MRI slice, Medial temporal lobe

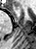 Segmented structures:
* anterior hippocampus: [15, 6, 18, 9]